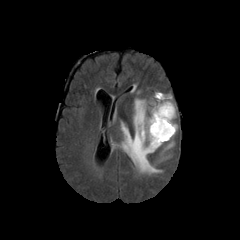
FLAIR MR image.
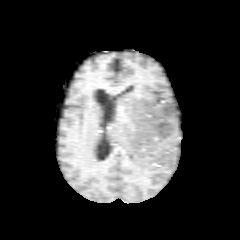
Same slice, T1-weighted MR image.
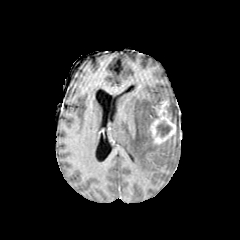
Post-contrast T1-weighted MR image.
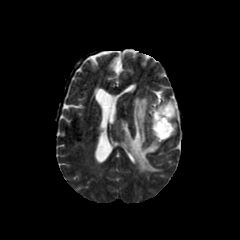
T2-weighted MR image.
<segmentation>
  <enhancing_tumor>[148,97,176,143]</enhancing_tumor>
  <non-enhancing_tumor_core>[157,121,171,137]</non-enhancing_tumor_core>
  <edema>[120,99,162,174], [154,92,176,121]</edema>
</segmentation>